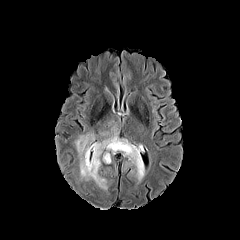
FLAIR MR.
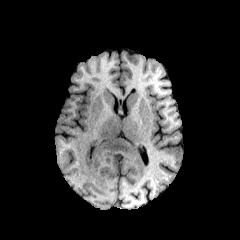
T1-weighted MRI.
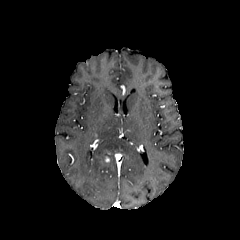
Post-contrast T1-weighted MRI.
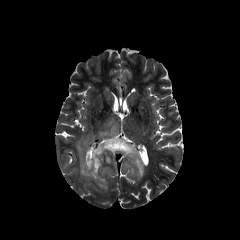
T2-weighted magnetic resonance.
Edema at [76, 133, 144, 188].